Slice index 63
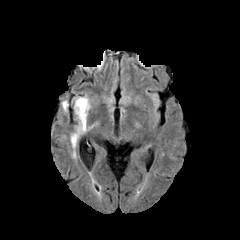
FLAIR MR.
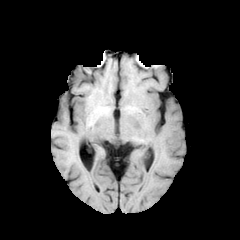
T1-weighted MR.
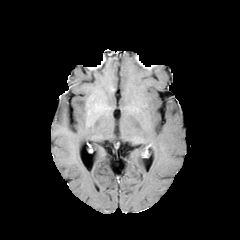
Same slice, post-contrast T1-weighted MRI.
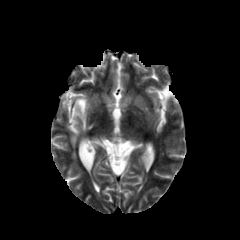
T2-weighted magnetic resonance.
Annotated regions:
• edema: bbox=[62, 94, 97, 156]
• non-enhancing tumor core: bbox=[78, 98, 88, 109]